Image width 240 mm. Slice 77 of 155.
FLAIR MR image.
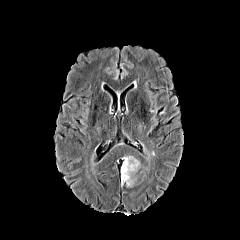
T1-weighted MR.
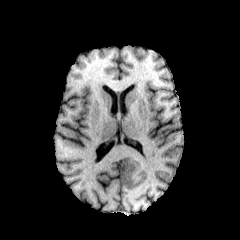
Post-contrast T1-weighted MR.
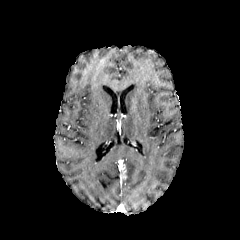
T2-weighted MR image.
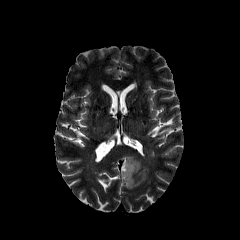
enhancing tumor: box=[120, 164, 126, 180] | edema: box=[122, 156, 140, 187]